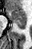
MRI, Hippocampus
The anterior hippocampus lies within <bbox>6, 9, 26, 21</bbox>. The posterior hippocampus is bounded by <bbox>15, 22, 26, 28</bbox>.